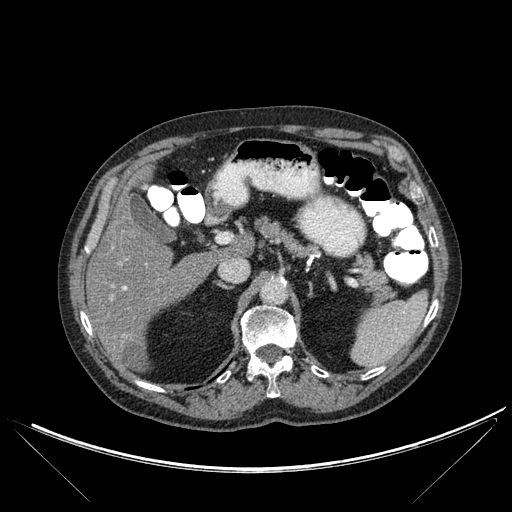
Liver | Computed tomography

{
  "liver": [
    "bbox(133, 166, 152, 183)",
    "bbox(86, 200, 215, 370)",
    "bbox(213, 248, 252, 262)",
    "bbox(234, 238, 248, 246)"
  ],
  "bone": [
    "bbox(424, 300, 437, 324)",
    "bbox(362, 367, 384, 379)",
    "bbox(81, 312, 91, 334)",
    "bbox(137, 381, 163, 391)",
    "bbox(217, 371, 230, 382)",
    "bbox(241, 305, 296, 397)",
    "bbox(429, 228, 437, 246)",
    "bbox(311, 366, 328, 377)"
  ],
  "liver_lesion": [
    "bbox(121, 344, 149, 371)",
    "bbox(120, 219, 133, 227)"
  ]
}